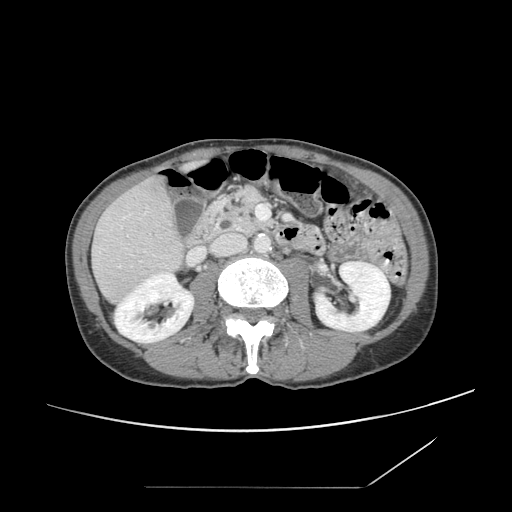
CT slice | 512x512 px | Abdomen
Segmented structures:
* pancreas: box=[214, 185, 273, 237]